Magnetic resonance
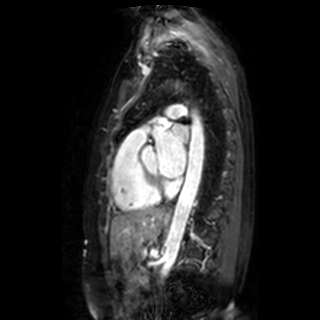
Annotated regions:
- left atrium: l=155, t=125, r=188, b=177